240x240 px, Brain
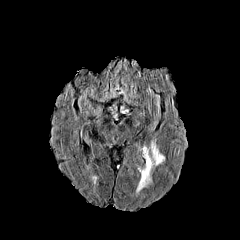
FLAIR MRI.
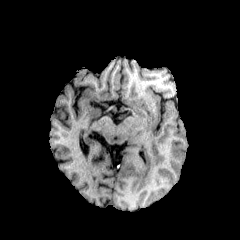
T1-weighted MR.
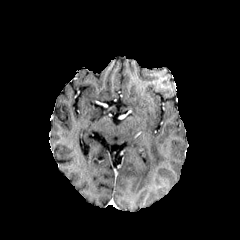
Post-contrast T1-weighted MR.
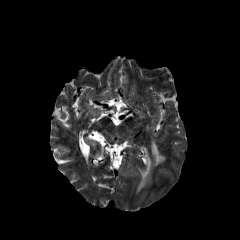
T2-weighted MR image.
Edema = rect(136, 142, 164, 195).